Abdomen | Slice index 151 | Computed tomography

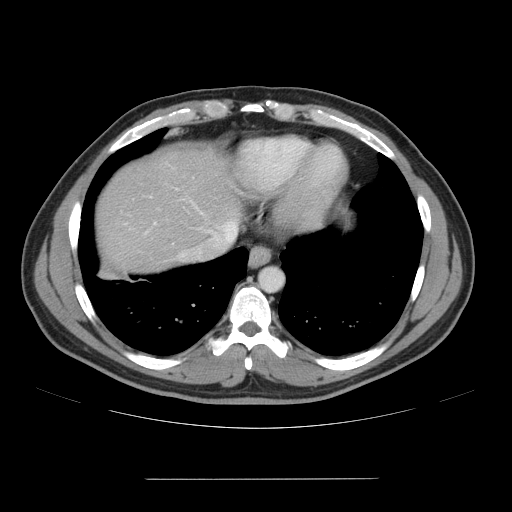 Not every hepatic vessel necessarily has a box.
* hepatic vessel: (x1=185, y1=251, x2=187, y2=252), (x1=209, y1=232, x2=214, y2=233), (x1=154, y1=222, x2=155, y2=224), (x1=176, y1=188, x2=177, y2=189), (x1=125, y1=223, x2=126, y2=224)